CT image, Slice 118 of 164

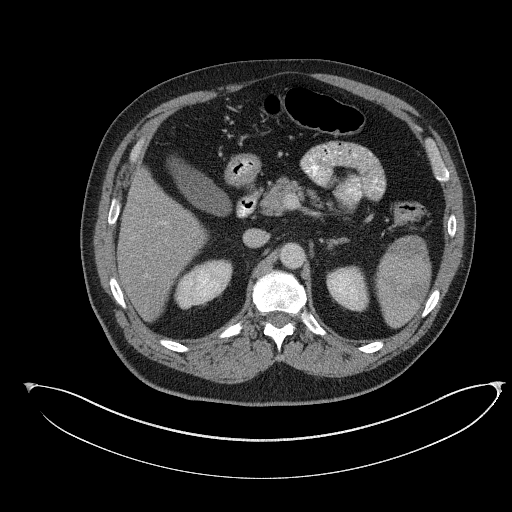

<segmentation>
  <pancreas>left=261, top=177, right=333, bottom=213</pancreas>
</segmentation>